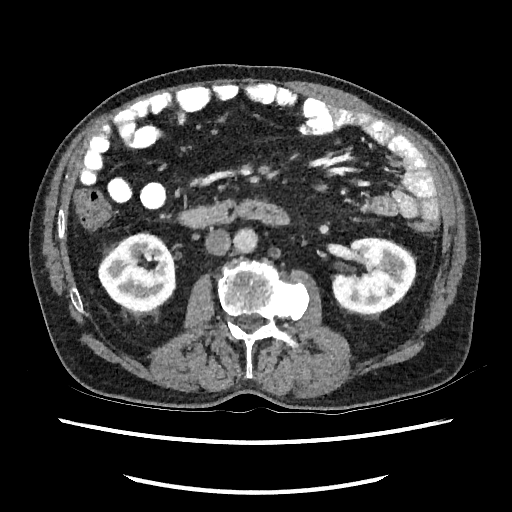
Abdomen | 512x512 | CT
2 kidney regions are located at x1=332, y1=238, x2=415, y2=315; x1=98, y1=233, x2=175, y2=315.